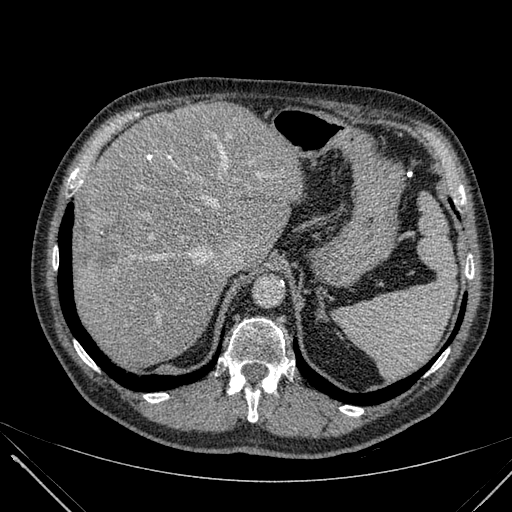

Computed tomography. <segmentation>
  <liver>[x1=72, y1=103, x2=303, y2=367]</liver>
  <focal_liver_lesion>[x1=118, y1=226, x2=126, y2=236], [x1=97, y1=241, x2=118, y2=271]</focal_liver_lesion>
</segmentation>